Abdomen; Slice 19/39; CT image 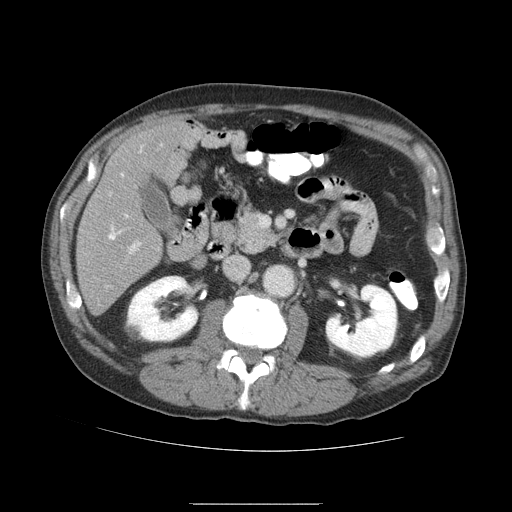
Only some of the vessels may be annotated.
hepatic_vessel:
  - region(125, 215, 128, 216)
  - region(110, 225, 121, 239)
  - region(139, 146, 142, 152)
  - region(128, 241, 140, 253)
  - region(121, 173, 123, 175)